CT image. 512x512. Abdomen.

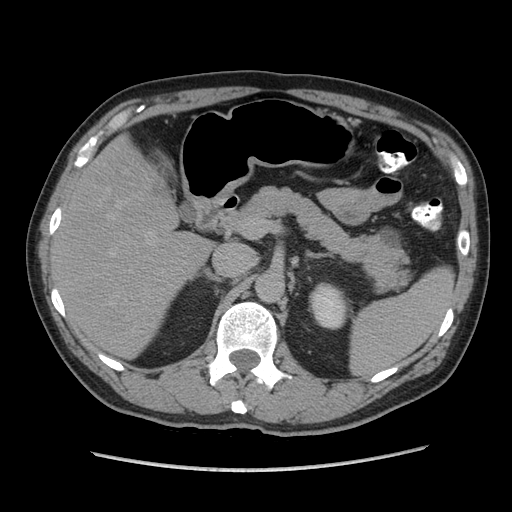 The pancreas is at box(224, 186, 410, 292). The pancreatic tumor appears at box(380, 227, 400, 250).